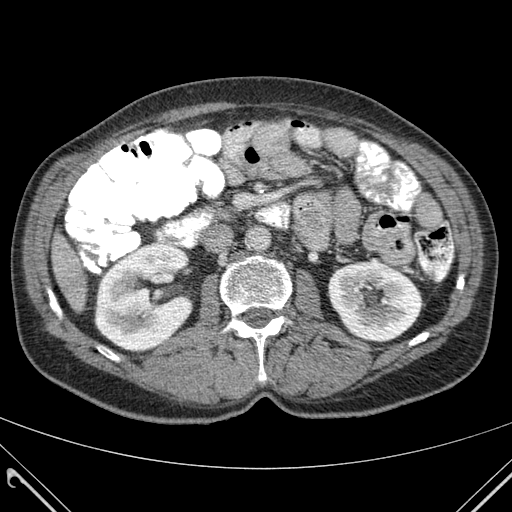

CT slice

liver: l=52, t=234, r=86, b=308 | bone: l=98, t=347, r=118, b=360; l=457, t=277, r=463, b=288; l=224, t=316, r=283, b=380; l=220, t=256, r=291, b=315; l=48, t=290, r=61, b=315; l=409, t=333, r=428, b=344 | kidney: l=96, t=244, r=190, b=349; l=329, t=262, r=420, b=340